Slice 72/155. Head.
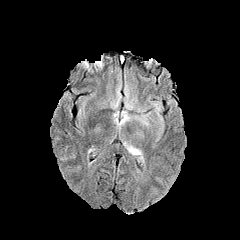
FLAIR MR image.
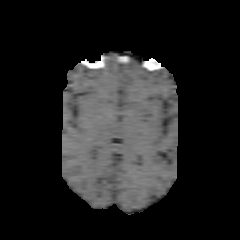
T1-weighted MR.
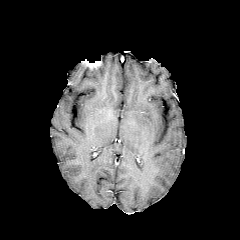
Same slice, post-contrast T1-weighted MR.
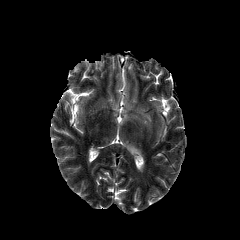
T2-weighted MR of the same slice.
3 edema regions are located at {"x1": 123, "y1": 141, "x2": 144, "y2": 161}, {"x1": 108, "y1": 73, "x2": 151, "y2": 131}, {"x1": 150, "y1": 101, "x2": 163, "y2": 117}.